240x240, Head, Image width 240 mm
FLAIR MR.
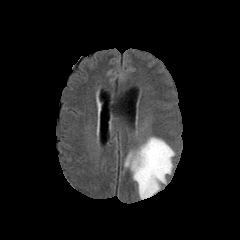
T1-weighted MR.
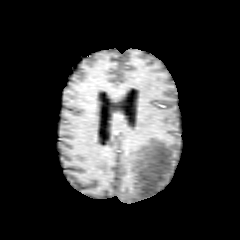
Post-contrast T1-weighted MRI.
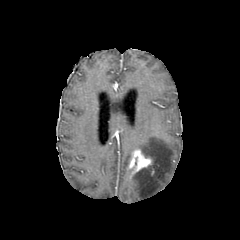
T2-weighted MR image.
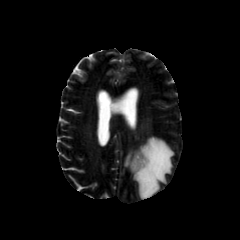
{
  "edema": [
    "(x1=124, y1=153, x2=132, y2=167)",
    "(x1=132, y1=136, x2=175, y2=199)"
  ],
  "enhancing_tumor": [
    "(x1=129, y1=150, x2=152, y2=173)"
  ]
}